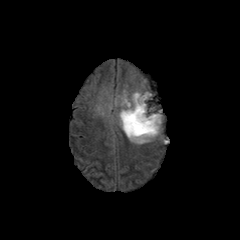
FLAIR MR.
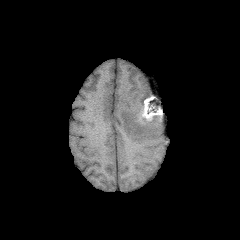
T1-weighted MR image.
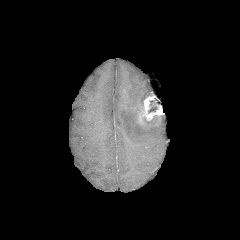
Post-contrast T1-weighted MRI.
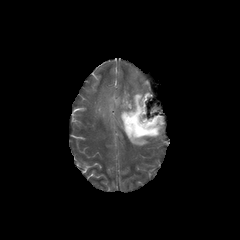
T2-weighted MRI.
Edema — <bbox>114, 87, 165, 144</bbox>.
Enhancing tumor — <bbox>145, 111, 160, 120</bbox>, <bbox>140, 96, 151, 113</bbox>.
Non-enhancing tumor core — <bbox>146, 98, 159, 113</bbox>, <bbox>125, 106, 161, 134</bbox>.